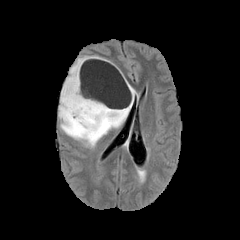
FLAIR MRI.
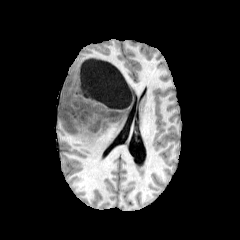
T1-weighted MR image of the same slice.
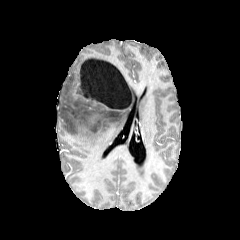
Post-contrast T1-weighted magnetic resonance.
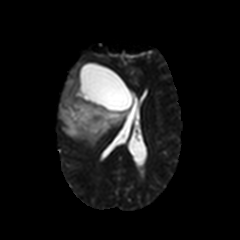
T2-weighted MRI.
Brain
3 non-enhancing tumor core regions appear at <bbox>61, 104, 92, 133</bbox>, <bbox>76, 76, 127, 120</bbox>, <bbox>91, 120, 100, 131</bbox>. The edema lies within <bbox>57, 56, 137, 147</bbox>.